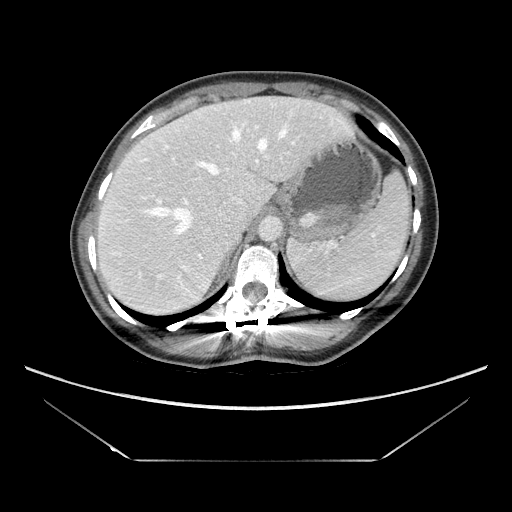
Abdomen, CT image
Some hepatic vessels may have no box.
6 hepatic vessel regions are located at box=[278, 131, 285, 137]; box=[231, 196, 243, 204]; box=[257, 138, 267, 154]; box=[200, 162, 218, 174]; box=[148, 200, 192, 235]; box=[234, 131, 238, 139].